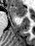

Image size 35x46, Magnetic resonance

- anterior hippocampus: {"x1": 10, "y1": 5, "x2": 27, "y2": 17}